FLAIR MR.
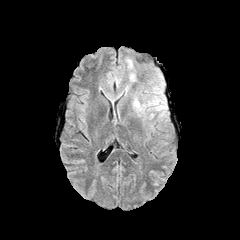
T1-weighted MR image.
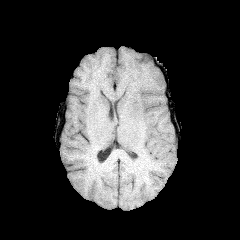
Post-contrast T1-weighted magnetic resonance.
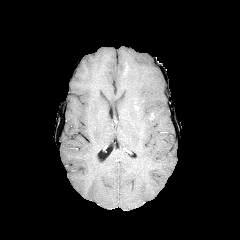
T2-weighted MR image.
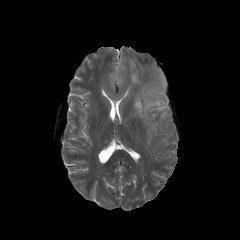
Head.
2 edema regions are bounded by {"x1": 130, "y1": 73, "x2": 137, "y2": 82}, {"x1": 133, "y1": 72, "x2": 167, "y2": 121}.